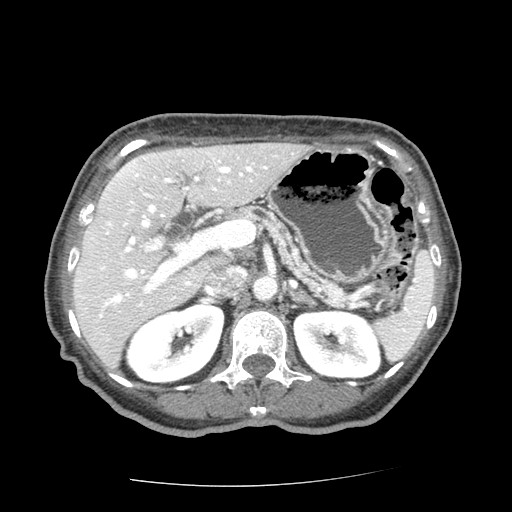 CT | 512x512

pancreas:
  - (x1=231, y1=206, x2=346, y2=303)
pancreatic_tumor:
  - (x1=234, y1=246, x2=256, y2=258)